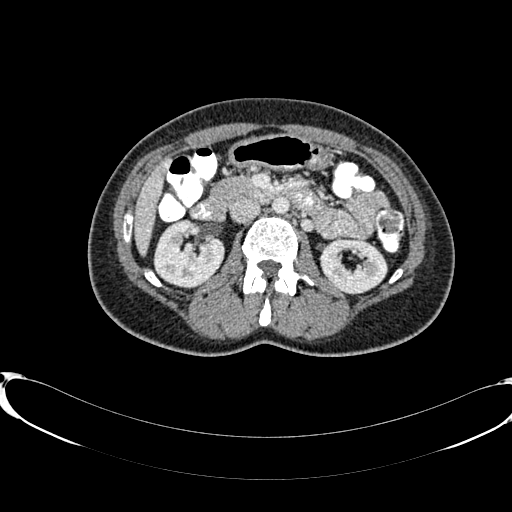

Computed tomography
Kidney = box=[155, 222, 223, 286]; box=[321, 241, 386, 292].
Liver = box=[133, 161, 167, 255].